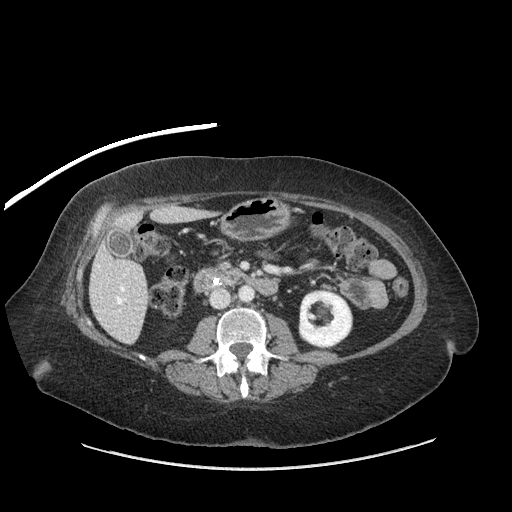 CT; Image size 512x512
The pancreas is bounded by 219, 262, 241, 280.